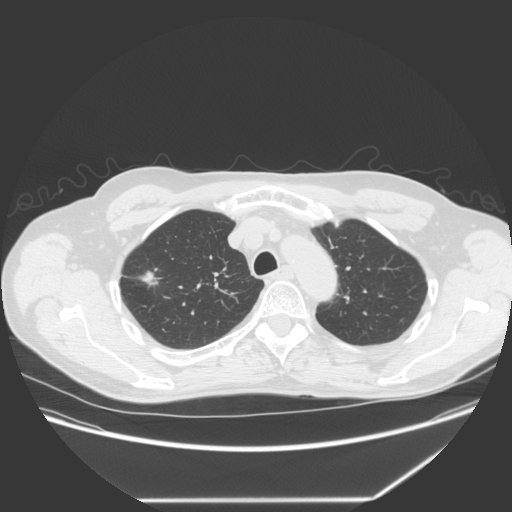
CT image, 512x512
lung tumor: (128,270,162,289)